Slice index 82.
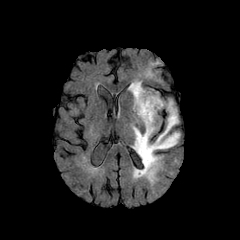
FLAIR MR image.
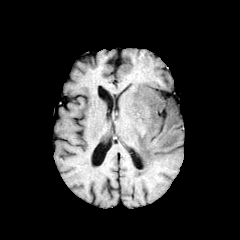
T1-weighted magnetic resonance.
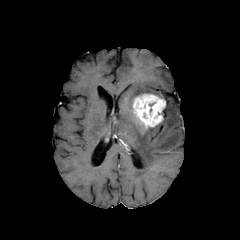
Post-contrast T1-weighted magnetic resonance.
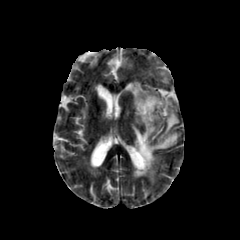
T2-weighted MR.
<segmentation>
  <enhancing_tumor>132, 93, 166, 129</enhancing_tumor>
  <edema>128, 81, 151, 98; 130, 99, 180, 181</edema>
</segmentation>